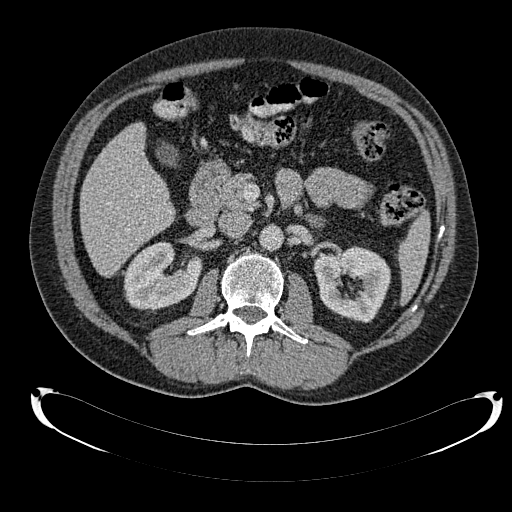

Computed tomography | Liver
Annotated regions:
* kidney: {"x1": 314, "y1": 247, "x2": 389, "y2": 321}, {"x1": 124, "y1": 242, "x2": 201, "y2": 309}
* liver: {"x1": 80, "y1": 123, "x2": 174, "y2": 275}